Image width 500 mm, CT scan slice, 512x512

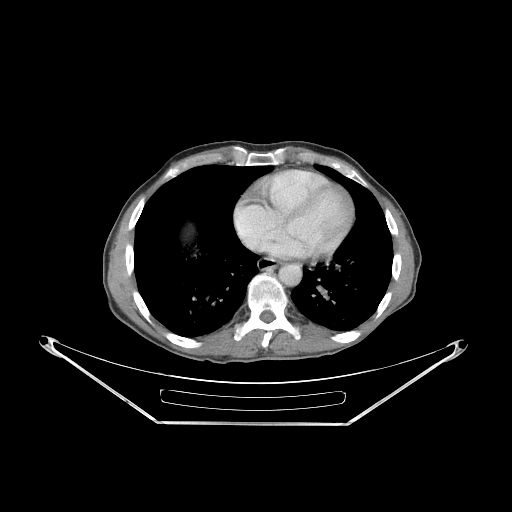 Annotated regions:
* lung: left=134, top=164, right=270, bottom=336; left=291, top=165, right=393, bottom=330
* bone: left=386, top=210, right=397, bottom=234; left=347, top=170, right=356, bottom=177; left=167, top=169, right=177, bottom=176; left=235, top=273, right=299, bottom=346; left=166, top=334, right=200, bottom=347; left=129, top=199, right=143, bottom=229; left=377, top=293, right=390, bottom=316; left=392, top=254, right=401, bottom=279; left=332, top=331, right=359, bottom=342; left=125, top=244, right=133, bottom=274; left=133, top=292, right=149, bottom=321; left=246, top=149, right=282, bottom=165
* liver: left=181, top=222, right=194, bottom=243